CT slice | 512x512 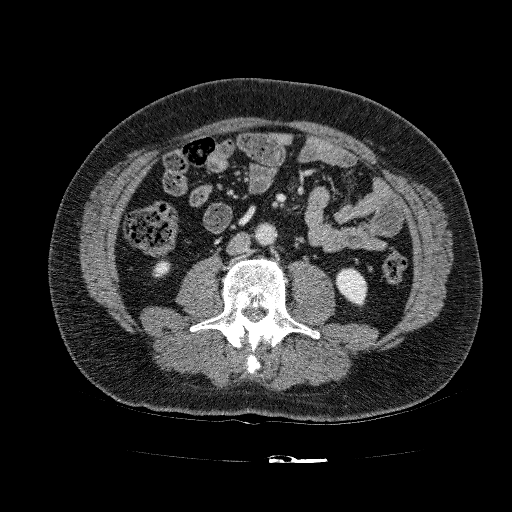
<segmentation>
  <kidney>box(155, 261, 168, 276); box(336, 269, 366, 304)</kidney>
</segmentation>